FLAIR MR image.
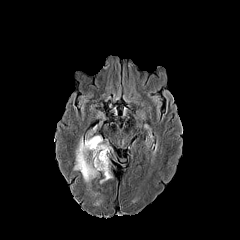
T1-weighted MRI.
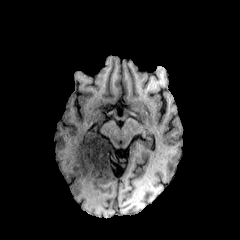
Post-contrast T1-weighted MRI.
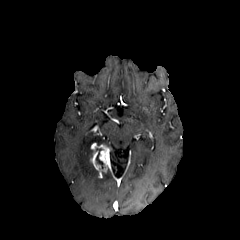
T2-weighted MRI.
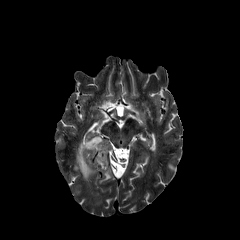
2 edema regions appear at (x1=73, y1=135, x2=102, y2=183), (x1=100, y1=172, x2=111, y2=182). The enhancing tumor is at (x1=89, y1=141, x2=111, y2=172).